Computed tomography; Lower abdomen

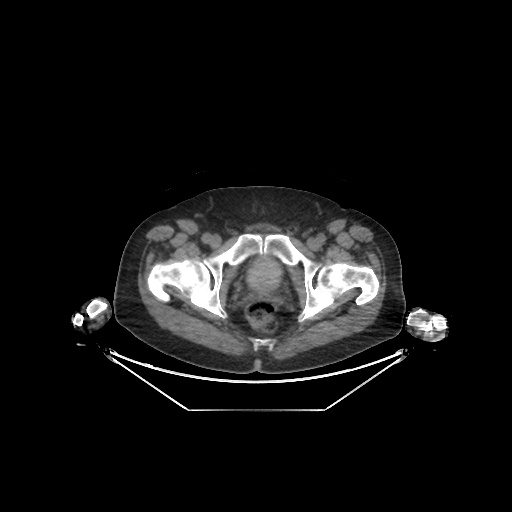
Urinary bladder: <bbox>246, 251, 282, 296</bbox>.